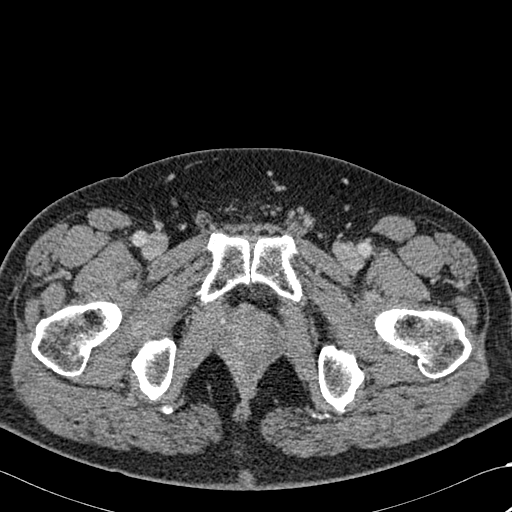

Image size 512x512; CT slice
5 bone regions are bounded by x1=318 y1=345 x2=363 y2=412, x1=200 y1=233 x2=301 y2=302, x1=375 y1=308 x2=471 y2=378, x1=132 y1=338 x2=175 y2=399, x1=31 y1=301 x2=121 y2=376.